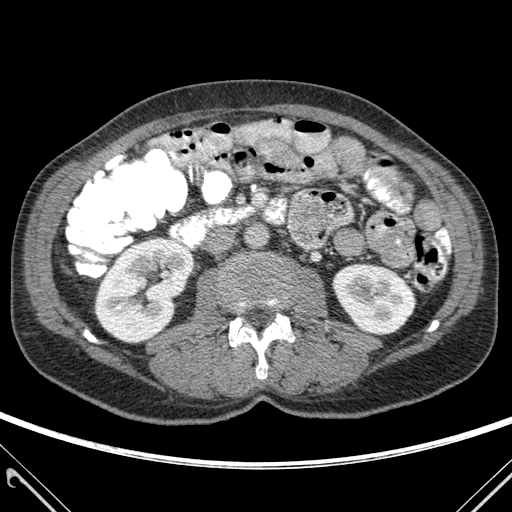 CT scan slice | Image size 512x512 | Abdomen
Annotated regions:
• bone: [224, 263, 289, 310], [429, 321, 438, 330], [229, 314, 294, 378], [84, 330, 96, 341]
• kidney: [96, 239, 187, 341], [334, 265, 414, 333]